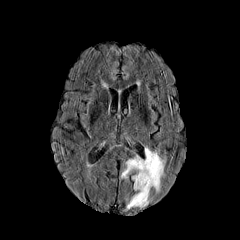
FLAIR magnetic resonance.
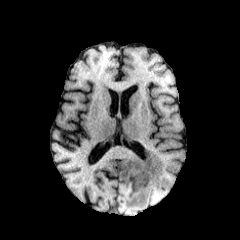
T1-weighted MRI.
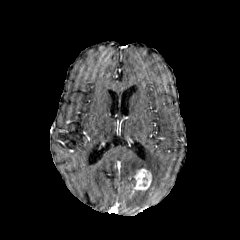
Post-contrast T1-weighted magnetic resonance.
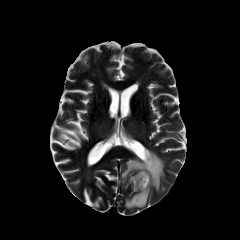
T2-weighted MR image of the same slice.
240x240 px | Head
The edema lies within x1=119 y1=147 x2=164 y2=209. The enhancing tumor appears at x1=133 y1=168 x2=152 y2=190.